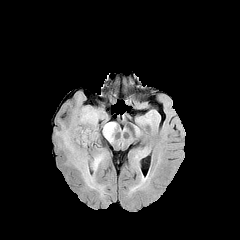
FLAIR magnetic resonance.
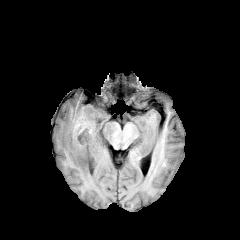
T1-weighted MRI.
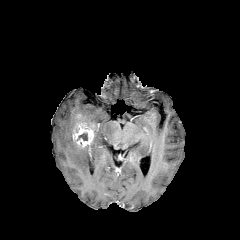
Post-contrast T1-weighted MRI.
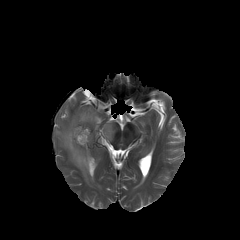
T2-weighted MR image of the same slice.
240x240 px, Head
The enhancing tumor is located at (73,124,93,147). The non-enhancing tumor core appears at (77,133,87,140). 3 edema regions appear at (61,130,104,197), (80,105,108,130), (102,122,115,142).